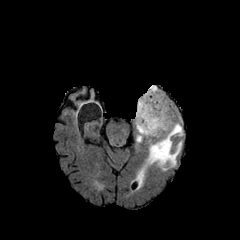
FLAIR MRI.
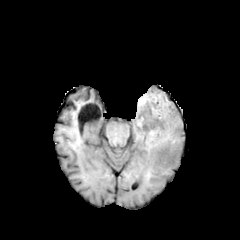
T1-weighted MRI of the same slice.
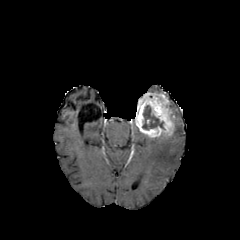
Post-contrast T1-weighted MR image.
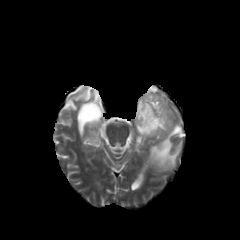
T2-weighted MR image of the same slice.
Image size 240x240
Annotated regions:
• non-enhancing tumor core: x1=142 y1=105 x2=163 y2=129
• enhancing tumor: x1=135 y1=91 x2=176 y2=137
• edema: x1=148 y1=85 x2=158 y2=91, x1=135 y1=127 x2=147 y2=150, x1=135 y1=122 x2=184 y2=188